Image width 438 mm, Liver, CT
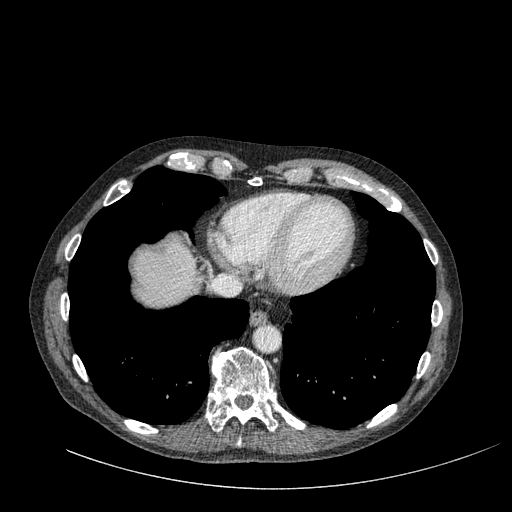
Annotated regions:
- liver: (x1=133, y1=241, x2=198, y2=306)